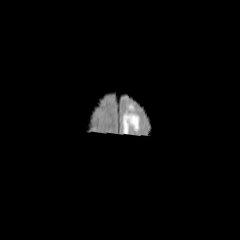
FLAIR MR.
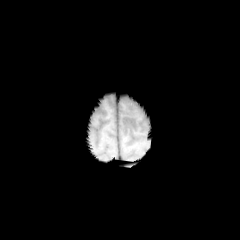
T1-weighted MR image.
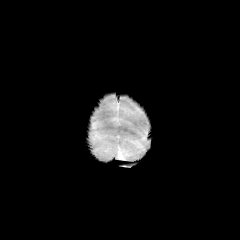
Post-contrast T1-weighted MR.
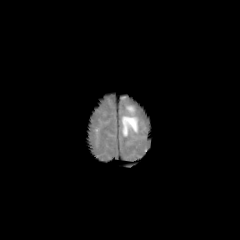
T2-weighted MR image of the same slice.
Image size 240x240 | Brain
Annotated regions:
- edema: (122,105,138,137)